Image width 31 mm, Slice 13/34, 31x54, MR image
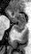
Posterior hippocampus: bounding box (left=13, top=23, right=26, bottom=32).
Anterior hippocampus: bounding box (left=7, top=10, right=25, bottom=23).